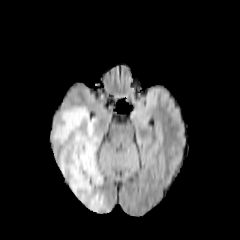
FLAIR MR.
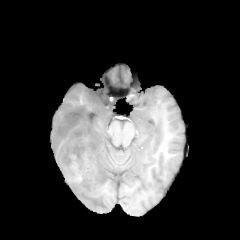
T1-weighted MRI of the same slice.
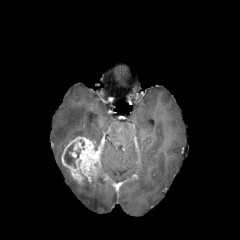
Post-contrast T1-weighted MR image.
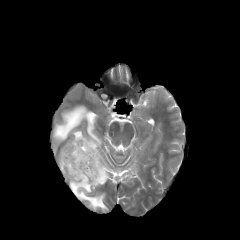
T2-weighted MRI.
edema:
  - x1=51 y1=105 x2=107 y2=210
enhancing_tumor:
  - x1=61 y1=136 x2=107 y2=183
non-enhancing_tumor_core:
  - x1=83 y1=175 x2=102 y2=184
  - x1=63 y1=143 x2=79 y2=168
  - x1=97 y1=151 x2=102 y2=171